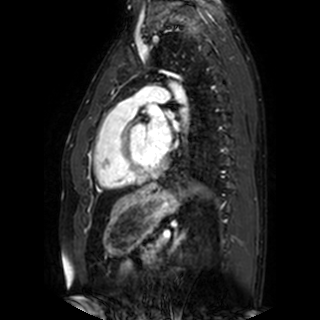 MR image | Cardiac
Annotated regions:
- left atrium: box(146, 108, 171, 153); box(166, 109, 180, 130)